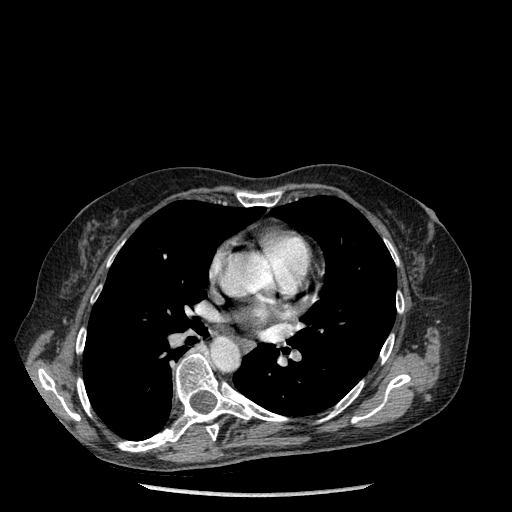

Image size 512x512 | Chest | CT image

2 lung regions are located at [x1=233, y1=196, x2=396, y2=415], [x1=83, y1=200, x2=264, y2=440]. 11 bone regions are bounded by [x1=107, y1=242, x2=123, y2=266], [x1=380, y1=334, x2=394, y2=363], [x1=396, y1=291, x2=404, y2=313], [x1=384, y1=239, x2=399, y2=265], [x1=118, y1=350, x2=287, y2=451], [x1=76, y1=328, x2=85, y2=353], [x1=38, y1=368, x2=80, y2=420], [x1=351, y1=373, x2=410, y2=423], [x1=236, y1=190, x2=281, y2=206], [x1=320, y1=380, x2=363, y2=421], [x1=77, y1=378, x2=91, y2=416].